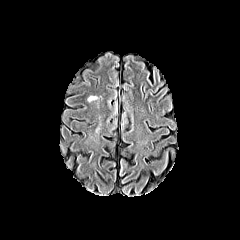
FLAIR MRI.
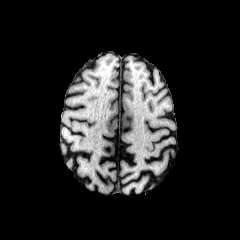
T1-weighted MR of the same slice.
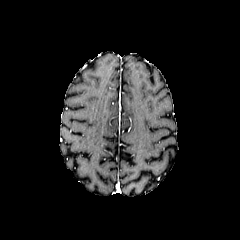
Post-contrast T1-weighted MR of the same slice.
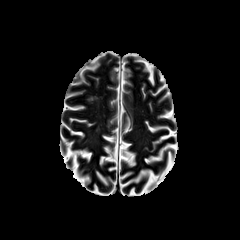
T2-weighted MR image.
Edema at (87,95,99,102).